FLAIR magnetic resonance.
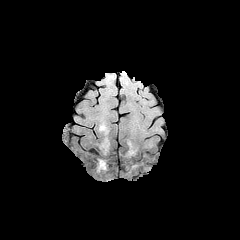
T1-weighted MRI.
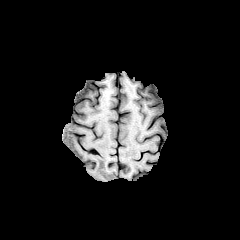
Post-contrast T1-weighted MR.
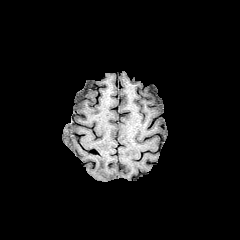
T2-weighted magnetic resonance.
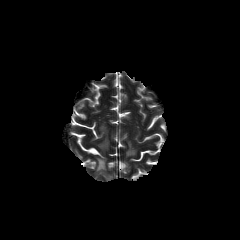
Annotated regions:
• edema: x1=99, y1=139, x2=107, y2=150; x1=95, y1=158, x2=107, y2=173